Computed tomography | Abdomen | 512x512 px

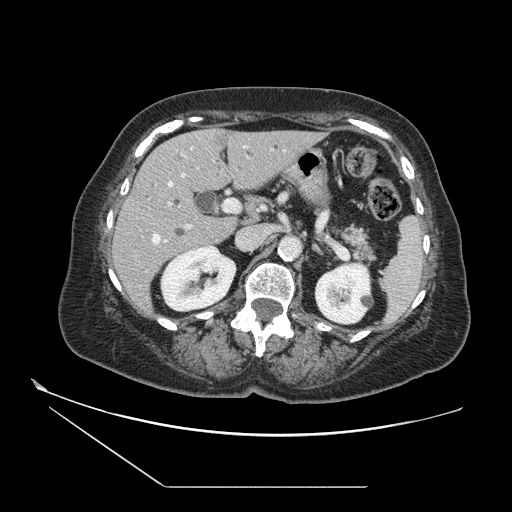 Pancreas: bounding box x1=341 y1=228 x2=375 y2=262.